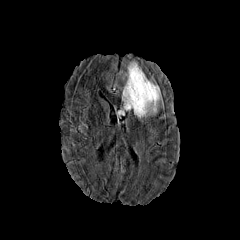
FLAIR MR.
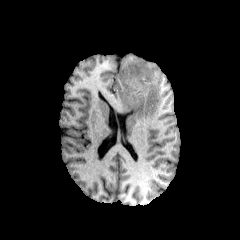
T1-weighted magnetic resonance.
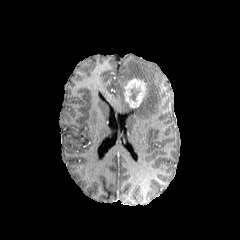
Post-contrast T1-weighted magnetic resonance.
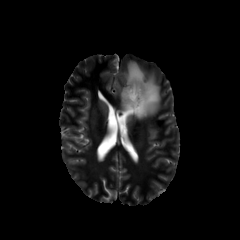
T2-weighted MR image.
enhancing_tumor:
  - bbox(124, 77, 147, 107)
edema:
  - bbox(118, 62, 161, 119)